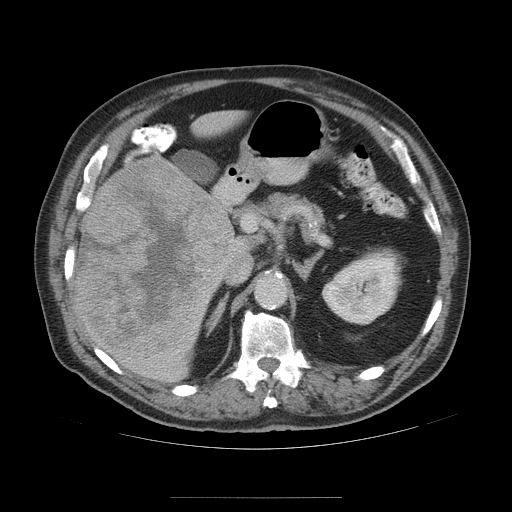 CT image, Liver
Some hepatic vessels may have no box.
Liver tumor — [x1=74, y1=156, x2=234, y2=359].